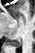

MRI slice, 35x53, Hippocampus

Posterior hippocampus at x1=8 y1=39 x2=21 y2=47.